Brain.
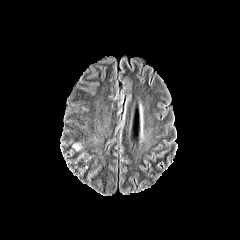
FLAIR magnetic resonance.
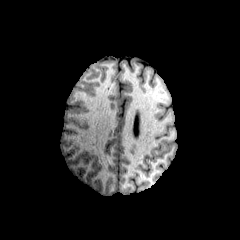
Same slice, T1-weighted magnetic resonance.
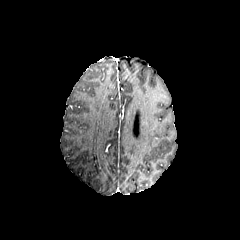
Same slice, post-contrast T1-weighted magnetic resonance.
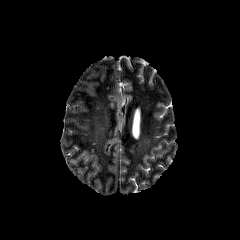
T2-weighted magnetic resonance.
Edema: bounding box 72:142:83:150.